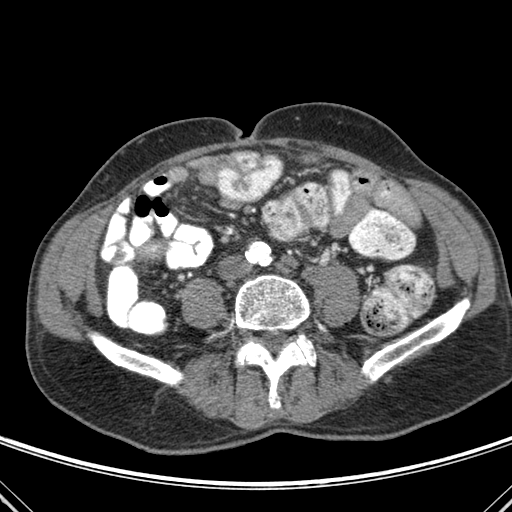 Computed tomography
Annotated regions:
- bone: <box>362,299,469,381</box>, <box>236,336,315,408</box>, <box>235,275,309,332</box>, <box>90,333,183,384</box>